Slice 229 of 908. Computed tomography. Field of view 404 mm wide, 0.70 mm slice spacing.

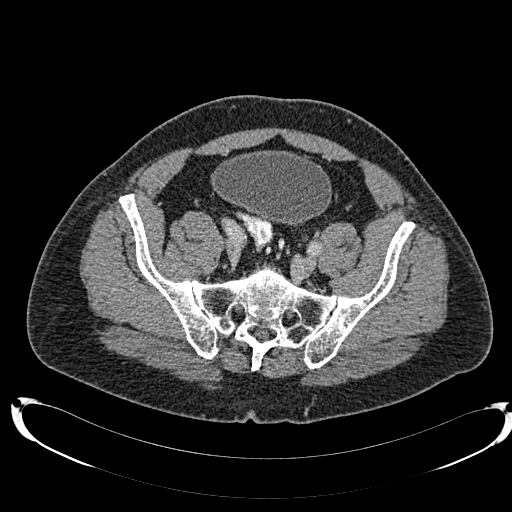 Annotated regions:
* urinary bladder: box=[212, 150, 331, 225]